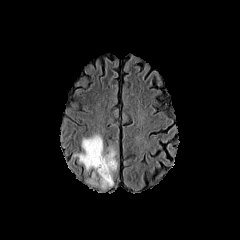
FLAIR MR.
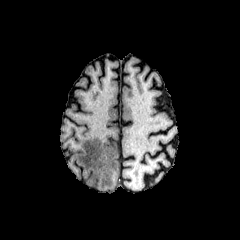
T1-weighted MR.
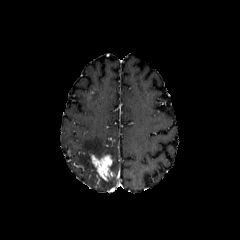
Post-contrast T1-weighted MR.
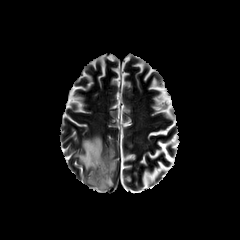
T2-weighted magnetic resonance of the same slice.
Brain
{
  "enhancing_tumor": [
    "[91,154,114,180]"
  ],
  "edema": [
    "[109,161,117,172]",
    "[76,135,103,171]",
    "[92,172,113,188]"
  ]
}